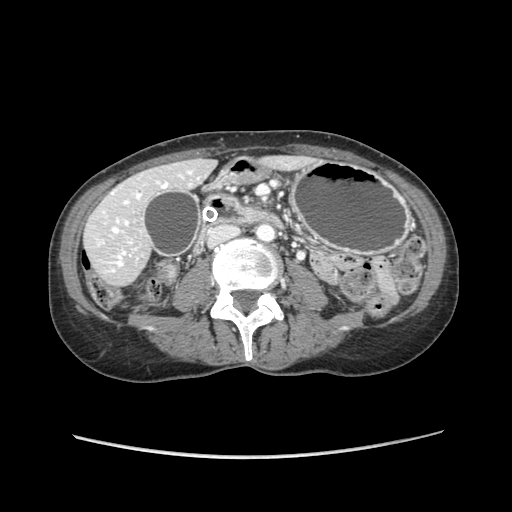

CT slice

pancreas:
  - {"x1": 222, "y1": 198, "x2": 270, "y2": 224}